FLAIR magnetic resonance.
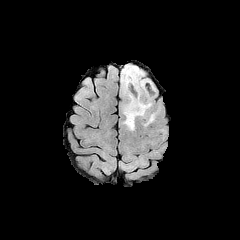
T1-weighted MRI.
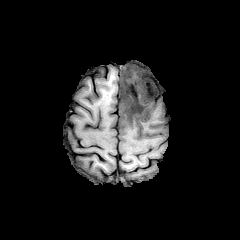
Post-contrast T1-weighted magnetic resonance.
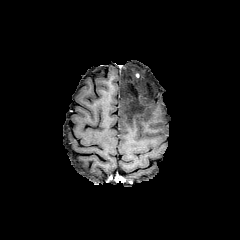
T2-weighted magnetic resonance.
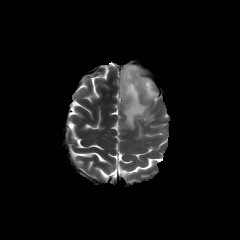
240x240
<segmentation>
  <non-enhancing_tumor_core>left=123, top=76, right=140, bottom=98</non-enhancing_tumor_core>
  <edema>left=120, top=64, right=156, bottom=129</edema>
</segmentation>